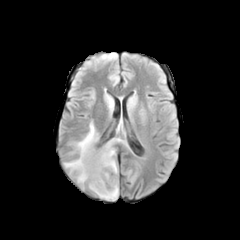
FLAIR MR.
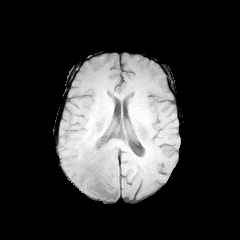
T1-weighted MRI.
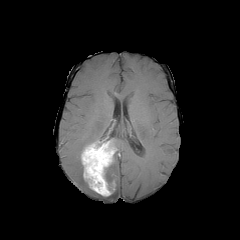
Post-contrast T1-weighted magnetic resonance of the same slice.
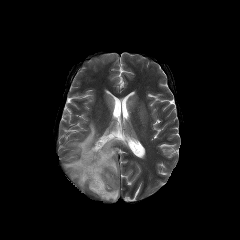
T2-weighted MRI.
Brain
6 edema regions appear at [x1=107, y1=153, x2=118, y2=176], [x1=100, y1=179, x2=118, y2=200], [x1=64, y1=157, x2=87, y2=187], [x1=112, y1=136, x2=127, y2=147], [x1=116, y1=121, x2=123, y2=133], [x1=71, y1=121, x2=100, y2=156]. The enhancing tumor appears at [x1=81, y1=141, x2=114, y2=195]. 2 non-enhancing tumor core regions are located at [x1=104, y1=150, x2=116, y2=187], [x1=96, y1=139, x2=114, y2=149].